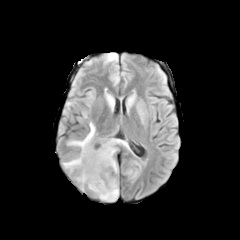
FLAIR MRI.
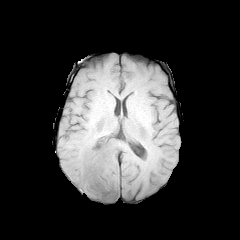
T1-weighted MR.
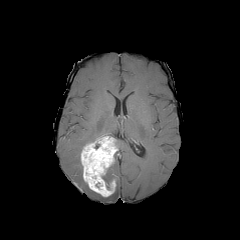
Post-contrast T1-weighted magnetic resonance.
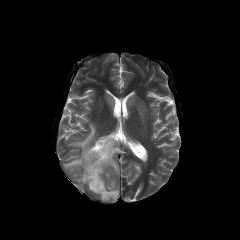
T2-weighted MR image of the same slice.
Brain
Edema: (x1=116, y1=139, x2=128, y2=149), (x1=63, y1=155, x2=81, y2=171), (x1=68, y1=122, x2=95, y2=151), (x1=96, y1=172, x2=118, y2=201), (x1=110, y1=159, x2=118, y2=173), (x1=76, y1=171, x2=85, y2=189), (x1=64, y1=101, x2=73, y2=116).
Non-enhancing tumor core: (x1=102, y1=164, x2=114, y2=187).
Enhancing tumor: (x1=81, y1=136, x2=117, y2=197).